Brain
FLAIR MR.
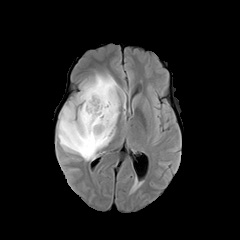
T1-weighted MR image.
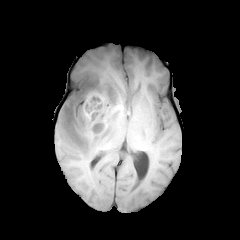
Post-contrast T1-weighted magnetic resonance.
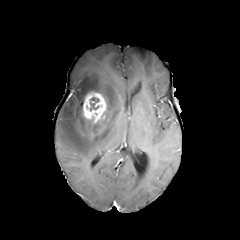
T2-weighted MR image.
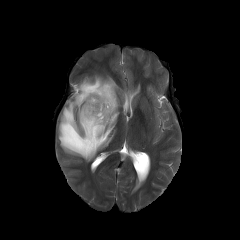
Non-enhancing tumor core = rect(86, 96, 99, 111).
Enhancing tumor = rect(83, 93, 105, 122).
Edema = rect(55, 74, 129, 161).